FLAIR magnetic resonance.
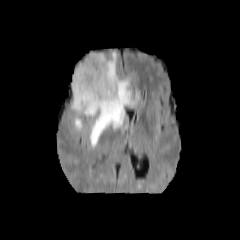
T1-weighted MR.
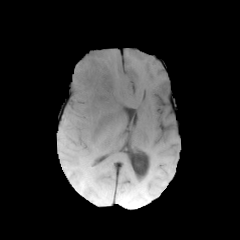
Post-contrast T1-weighted MR.
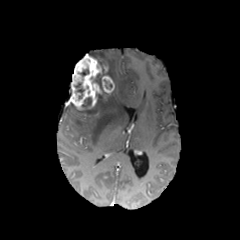
T2-weighted MRI.
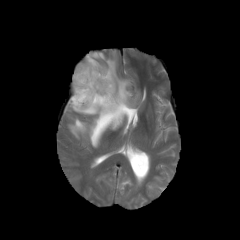
* non-enhancing tumor core: (x1=88, y1=51, x2=115, y2=90), (x1=75, y1=82, x2=85, y2=93), (x1=82, y1=98, x2=91, y2=108), (x1=75, y1=91, x2=112, y2=114)
* enhancing tumor: (x1=101, y1=75, x2=115, y2=94), (x1=68, y1=54, x2=108, y2=110)
* edema: (x1=71, y1=117, x2=84, y2=135), (x1=90, y1=51, x2=140, y2=147)